FLAIR MR.
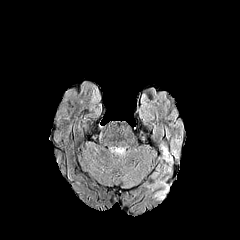
T1-weighted MR image.
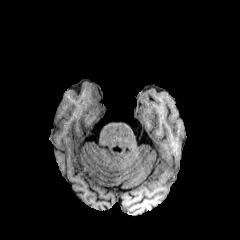
Post-contrast T1-weighted MRI.
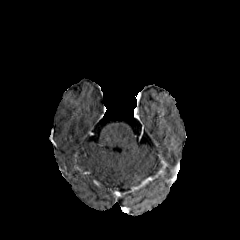
T2-weighted magnetic resonance.
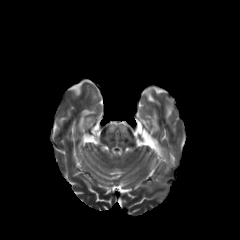
Brain.
Edema — <box>159,146,171,164</box>.